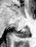

Hippocampus; MR image

• posterior hippocampus: left=15, top=26, right=29, bottom=37